CT image | Abdomen | Slice 31 of 132 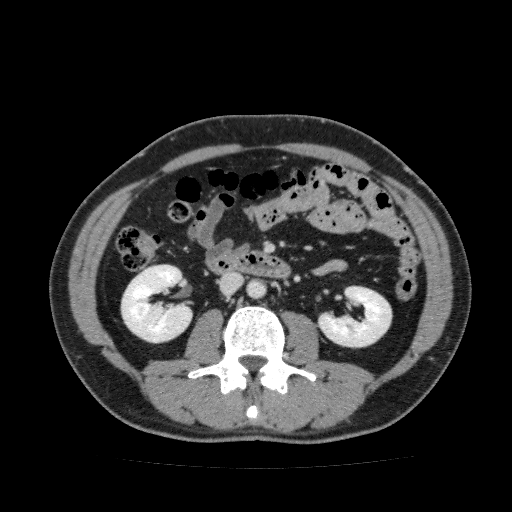 <segmentation>
  <kidney>region(319, 286, 391, 346); region(121, 265, 191, 342)</kidney>
</segmentation>